Field of view 240x240 mm
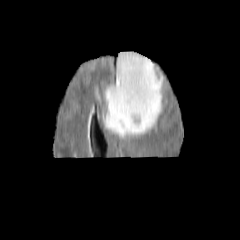
FLAIR magnetic resonance.
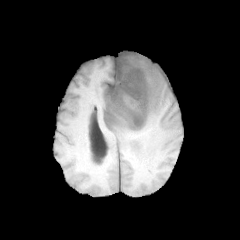
T1-weighted MR image.
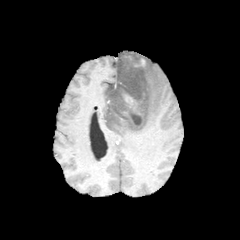
Post-contrast T1-weighted magnetic resonance.
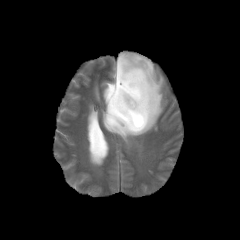
T2-weighted MR.
non-enhancing tumor core: bbox=[113, 56, 146, 128] | edema: bbox=[102, 51, 165, 138] | enhancing tumor: bbox=[125, 94, 133, 104]